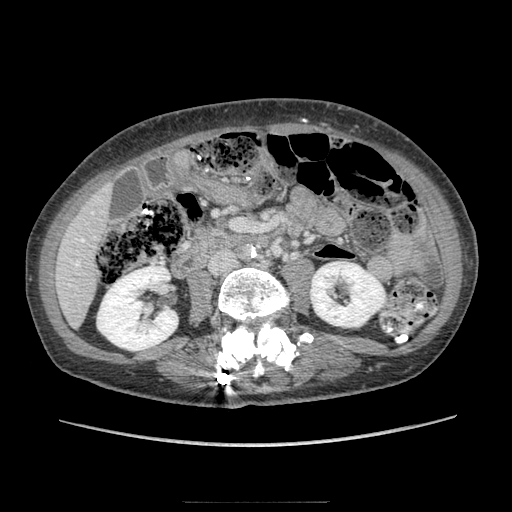 CT
<segmentation>
  <pancreas><bbox>193, 225, 235, 255</bbox></pancreas>
</segmentation>